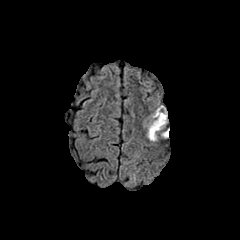
FLAIR magnetic resonance.
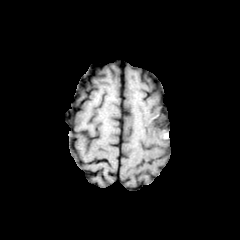
T1-weighted MR image.
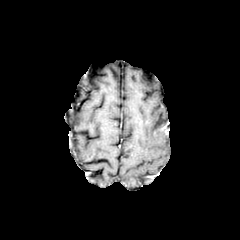
Post-contrast T1-weighted magnetic resonance.
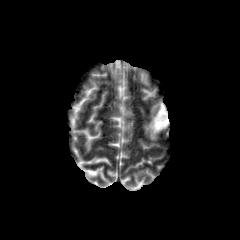
T2-weighted magnetic resonance of the same slice.
Head.
Non-enhancing tumor core = box(155, 111, 167, 128).
Edema = box(144, 105, 169, 141).